Field of view 700x700 mm, CT slice, Brain 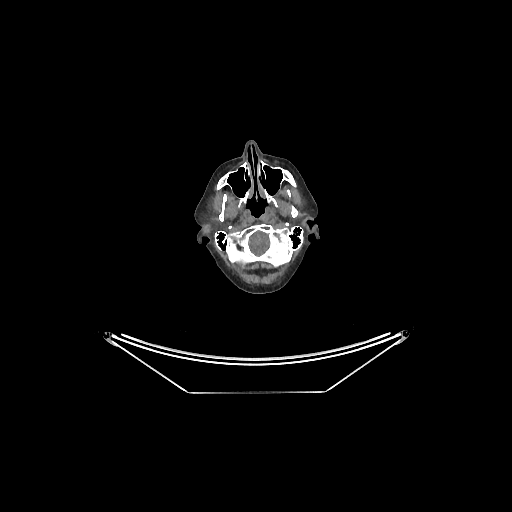 {
  "brain": [
    "248 230 270 256"
  ]
}